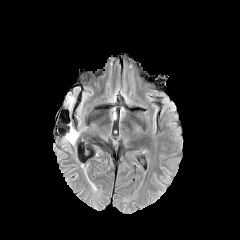
FLAIR MRI.
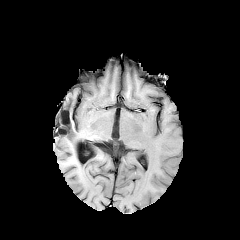
T1-weighted MRI.
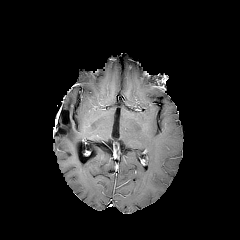
Post-contrast T1-weighted magnetic resonance.
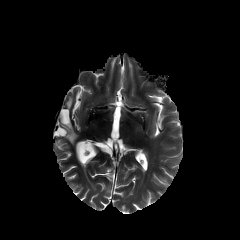
T2-weighted magnetic resonance.
Head
edema: <box>62,124,79,148</box>, <box>65,93,74,110</box>